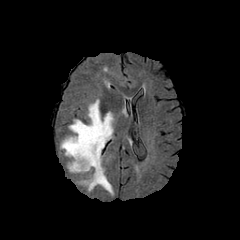
FLAIR magnetic resonance.
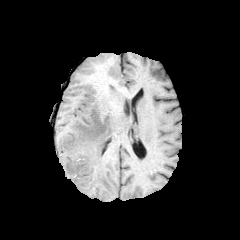
T1-weighted MR image.
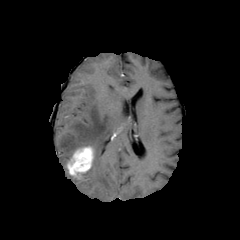
Post-contrast T1-weighted MR image of the same slice.
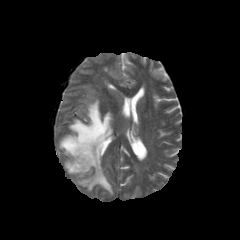
Same slice, T2-weighted magnetic resonance.
240x240
Edema: bounding box 59 99 113 194.
Enhancing tumor: bounding box 65 146 93 180.